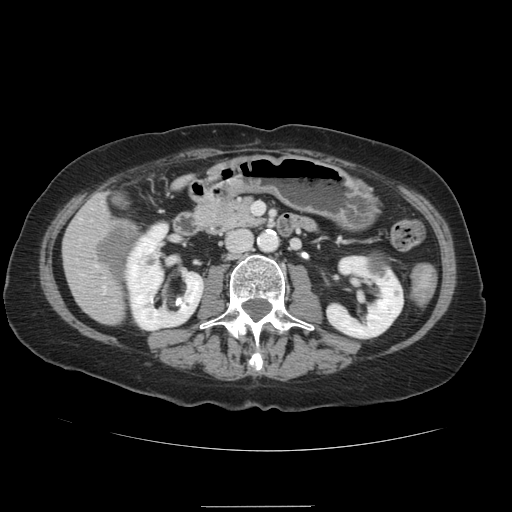
CT scan slice; Abdomen
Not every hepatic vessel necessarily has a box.
liver tumor: left=96, top=220, right=136, bottom=283